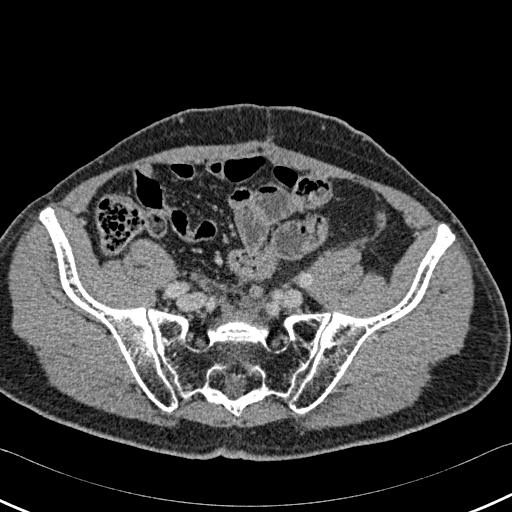 CT slice; 512x512 px
The bone is located at bbox(40, 208, 454, 415).